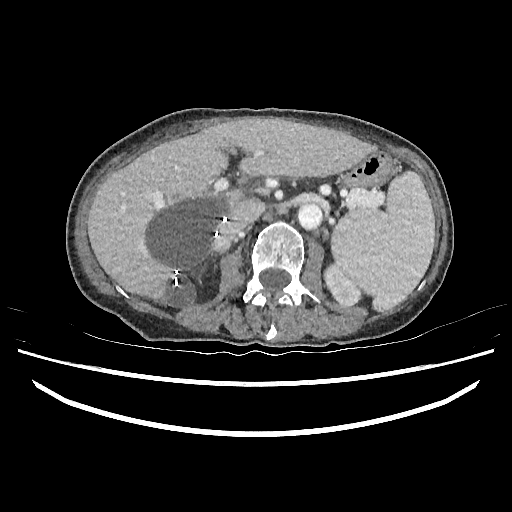

CT scan slice. Liver.
<segmentation>
  <liver_lesion>(left=145, top=199, right=222, bottom=304)</liver_lesion>
  <liver>(left=89, top=119, right=373, bottom=306)</liver>
  <kidney>(left=325, top=264, right=360, bottom=298)</kidney>
</segmentation>